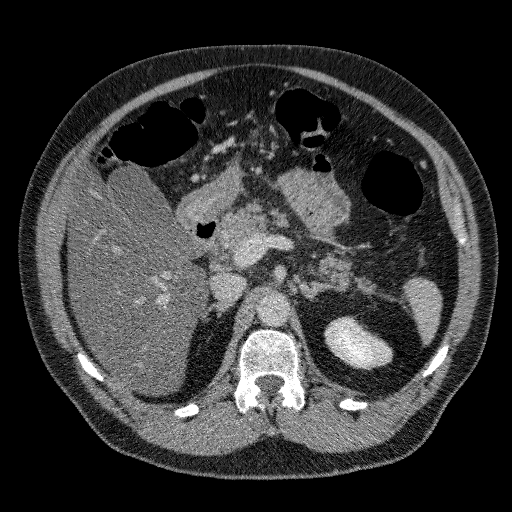 CT scan slice, Abdomen
Kidney at (326,318,390,367).
Liver at (68,170,207,394).